CT slice, Liver
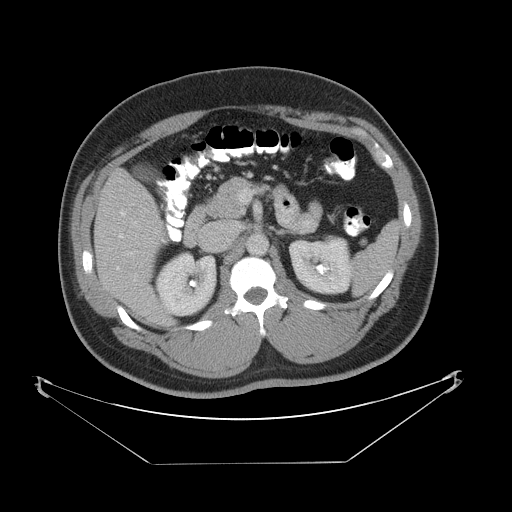

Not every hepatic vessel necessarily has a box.
Annotated regions:
* hepatic vessel: bbox=[202, 223, 234, 249]